CT image. Abdomen.
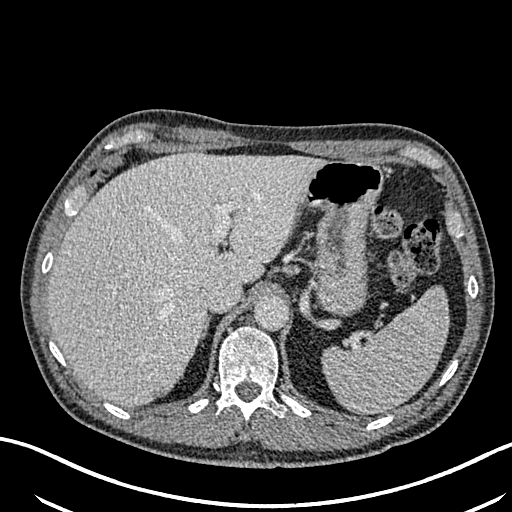
2 focal liver lesion regions are located at 119 281 126 294, 150 386 168 398. The liver lies within 49 154 325 406.